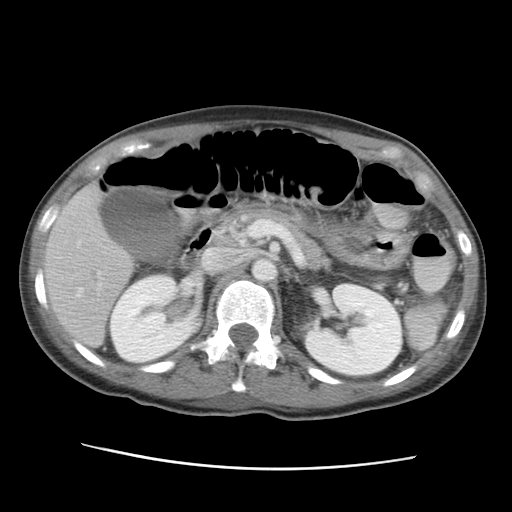

CT scan slice
Segmented structures:
* kidney: box=[305, 284, 402, 375]; box=[110, 276, 198, 361]; box=[181, 278, 197, 294]
* liver: box=[44, 185, 133, 346]